CT image, Slice 26/84 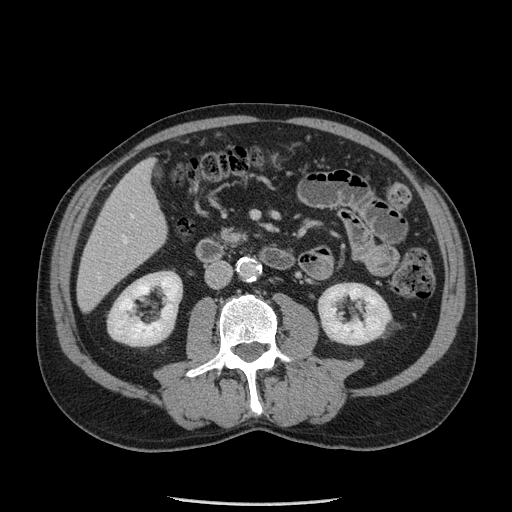
<segmentation>
  <pancreas>region(218, 226, 247, 245)</pancreas>
</segmentation>